FLAIR MRI.
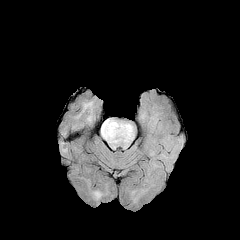
T1-weighted MR image.
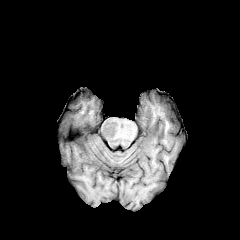
Post-contrast T1-weighted MR.
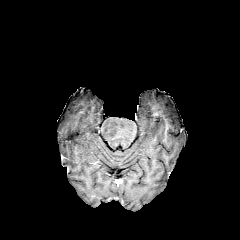
T2-weighted magnetic resonance.
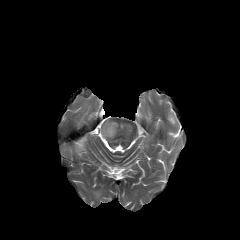
{"edema": [{"x1": 92, "y1": 191, "x2": 99, "y2": 197}]}